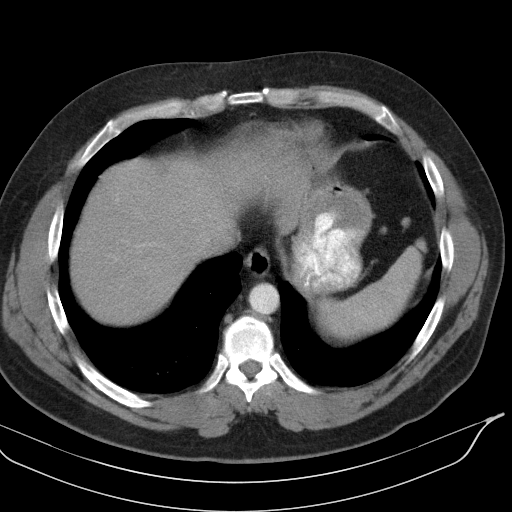 512x512. CT image. Abdomen.

{
  "spleen": [
    "(315, 241, 424, 340)"
  ]
}